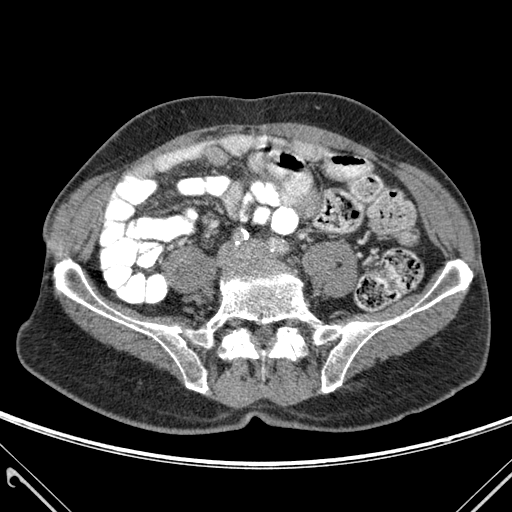

512x512; CT scan slice
bone:
  - [220,327,303,360]
  - [54,259,472,393]